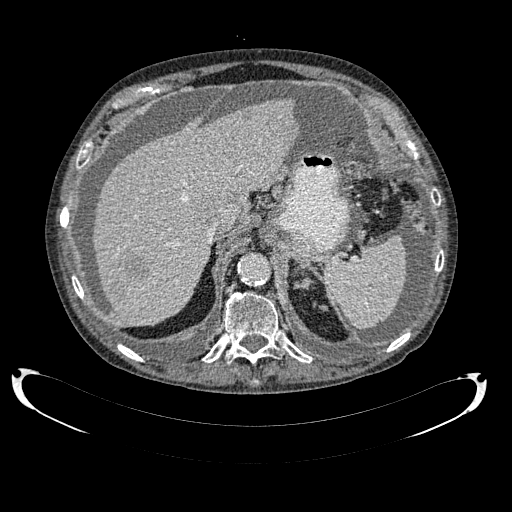

CT image.
- focal liver lesion: (110, 284, 124, 300), (196, 197, 215, 223), (284, 124, 294, 137), (123, 251, 147, 277)
- liver: (93, 98, 296, 325)